FLAIR MRI.
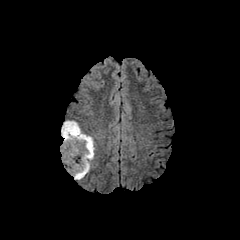
T1-weighted MRI.
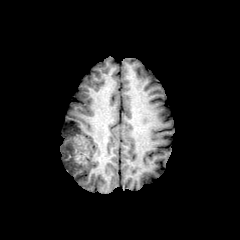
Post-contrast T1-weighted MR.
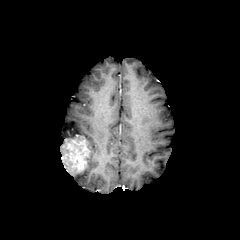
T2-weighted magnetic resonance.
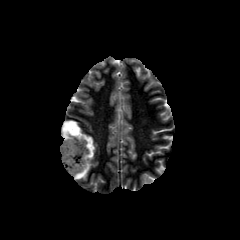
edema:
  - bbox(61, 120, 96, 179)
enhancing_tumor:
  - bbox(63, 139, 86, 173)
non-enhancing_tumor_core:
  - bbox(63, 122, 85, 143)
  - bbox(75, 143, 89, 163)